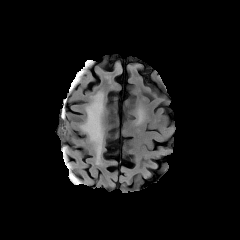
FLAIR MRI.
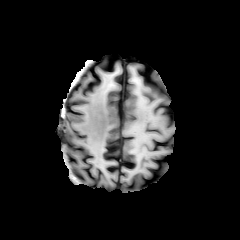
Same slice, T1-weighted magnetic resonance.
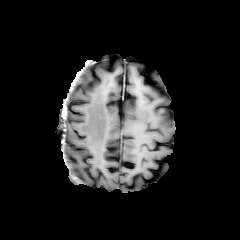
Same slice, post-contrast T1-weighted MRI.
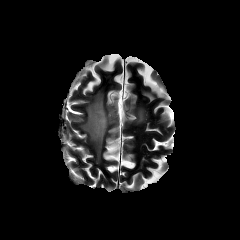
T2-weighted magnetic resonance.
Head | Image size 240x240
edema:
  - bbox(81, 92, 104, 163)